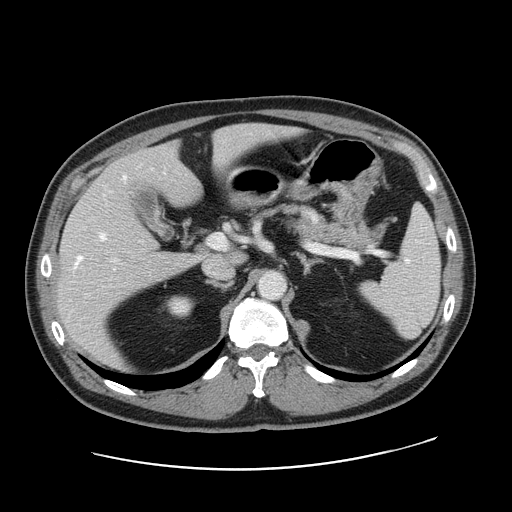 Image size 512x512; Abdomen; CT image
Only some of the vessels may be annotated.
12 hepatic vessel regions appear at (100, 233, 105, 239), (123, 174, 126, 179), (171, 141, 176, 144), (215, 129, 221, 134), (146, 242, 156, 245), (214, 149, 220, 163), (269, 129, 272, 134), (111, 258, 117, 260), (109, 190, 110, 191), (113, 267, 115, 269), (75, 255, 82, 267), (189, 254, 199, 261).